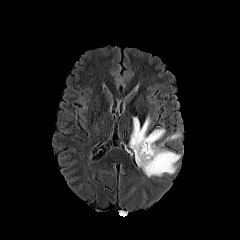
FLAIR MR image.
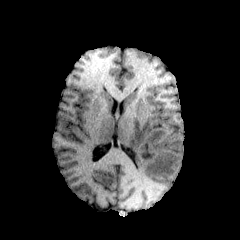
T1-weighted magnetic resonance.
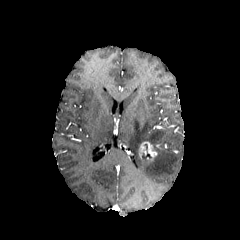
Same slice, post-contrast T1-weighted MR.
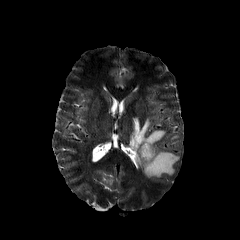
T2-weighted MR image of the same slice.
edema: region(129, 117, 179, 176) | enhancing tumor: region(138, 141, 157, 161)